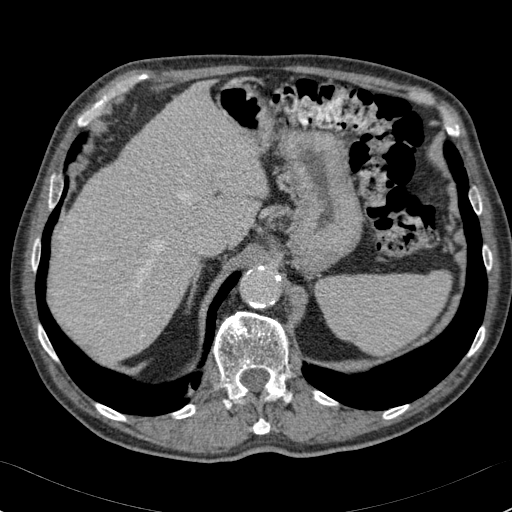 CT, Image size 512x512
* liver: (54,81,264,358)